Field of view 240 mm wide, 1.00 mm slice spacing.
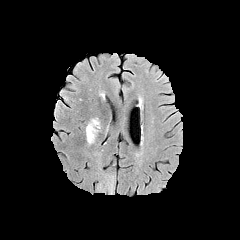
FLAIR MR.
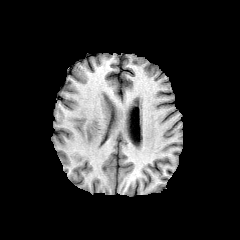
T1-weighted MRI of the same slice.
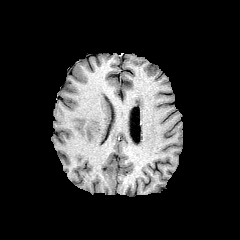
Post-contrast T1-weighted MR image.
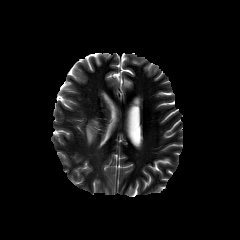
T2-weighted MR image.
Edema: bounding box box=[86, 118, 100, 144].